FLAIR MR.
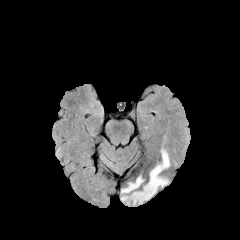
T1-weighted magnetic resonance.
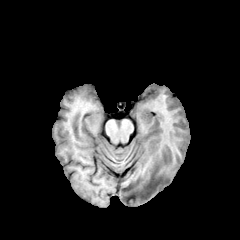
Post-contrast T1-weighted MR.
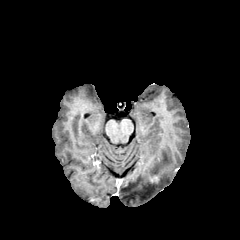
T2-weighted MRI.
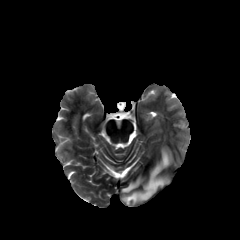
2 edema regions are located at <bbox>121, 175, 169, 203</bbox>, <bbox>150, 148, 170, 175</bbox>. The enhancing tumor lies within <bbox>149, 175, 160, 183</bbox>.